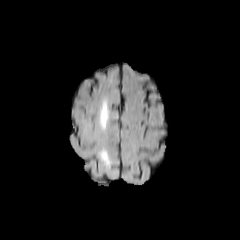
FLAIR MRI.
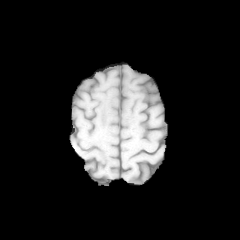
T1-weighted MR.
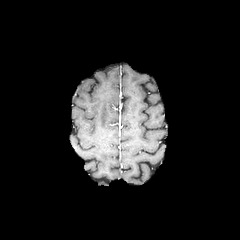
Post-contrast T1-weighted MRI.
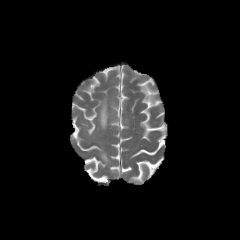
T2-weighted MR of the same slice.
Head
Edema — <box>99,150,109,165</box>, <box>100,99,109,129</box>.